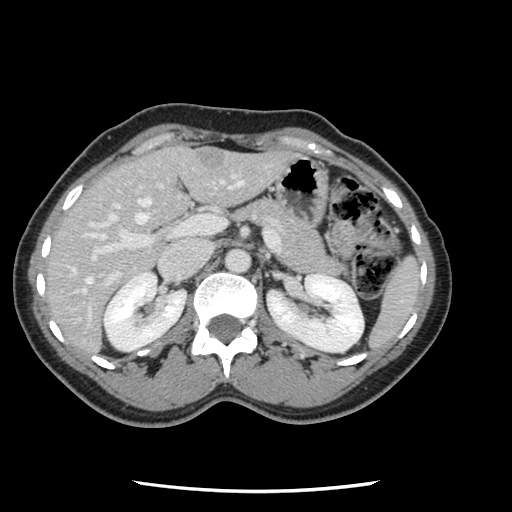 CT image, Abdomen
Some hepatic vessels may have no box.
Largest 15 of 16 hepatic vessel regions: [x1=82, y1=288, x2=84, y2=291], [x1=174, y1=214, x2=224, y2=233], [x1=135, y1=211, x2=148, y2=222], [x1=139, y1=198, x2=149, y2=205], [x1=157, y1=183, x2=160, y2=185], [x1=236, y1=180, x2=242, y2=185], [x1=92, y1=233, x2=104, y2=238], [x1=104, y1=214, x2=115, y2=224], [x1=233, y1=175, x2=234, y2=177], [x1=229, y1=185, x2=232, y2=187], [x1=86, y1=277, x2=91, y2=283], [x1=72, y1=269, x2=74, y2=272], [x1=89, y1=222, x2=92, y2=224], [x1=92, y1=230, x2=151, y2=257], [x1=107, y1=272, x2=118, y2=281].
Liver tumor: [x1=196, y1=154, x2=224, y2=168].